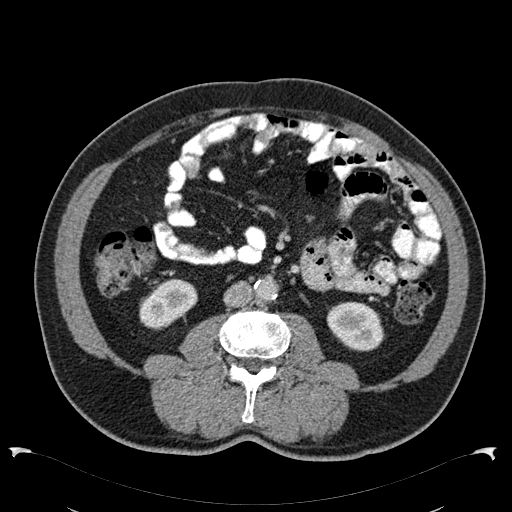
Abdomen. CT.
Kidney: bounding box 139 279 196 329, 327 302 383 350.